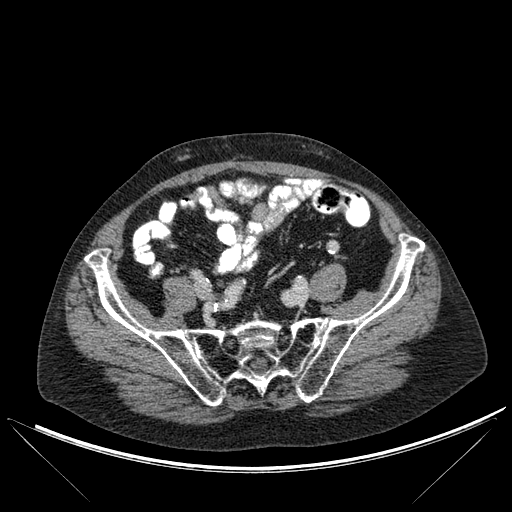 CT slice
bone:
  - 84, 234, 424, 405